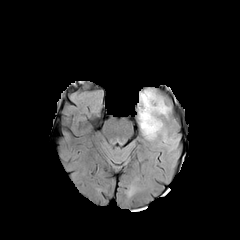
FLAIR magnetic resonance.
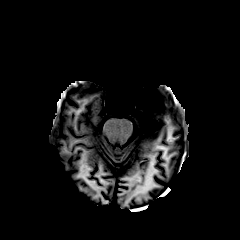
Same slice, T1-weighted MR.
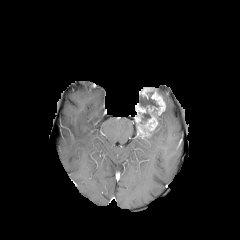
Post-contrast T1-weighted MR.
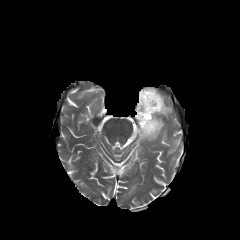
Same slice, T2-weighted magnetic resonance.
Brain; 240x240
edema: <box>162,103,171,117</box>, <box>144,120,163,142</box> | non-enhancing tumor core: <box>142,113,150,121</box>, <box>139,92,158,107</box> | enhancing tumor: <box>136,88,165,137</box>